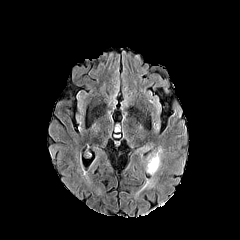
FLAIR magnetic resonance.
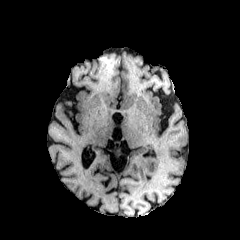
T1-weighted MR image of the same slice.
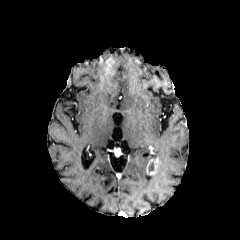
Post-contrast T1-weighted magnetic resonance.
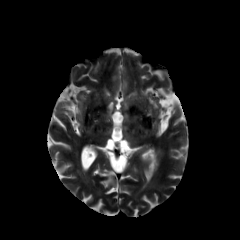
T2-weighted magnetic resonance.
Brain
{"enhancing_tumor": ["l=145, t=158, r=158, b=174"]}